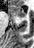

MR image; Hippocampus
<segmentation>
  <anterior_hippocampus>(left=10, top=6, right=25, bottom=17)</anterior_hippocampus>
</segmentation>